240x240 px, Head
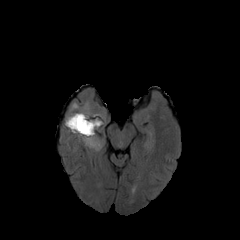
FLAIR MRI.
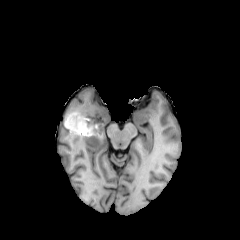
T1-weighted MR image.
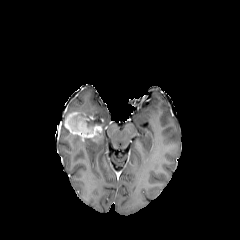
Post-contrast T1-weighted MRI.
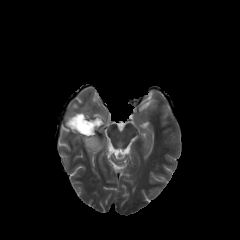
T2-weighted MRI of the same slice.
Findings:
* enhancing tumor: bbox=[64, 112, 101, 139]
* non-enhancing tumor core: bbox=[87, 118, 105, 126]
* edema: bbox=[66, 98, 106, 121]; bbox=[62, 125, 104, 152]